CT, Liver 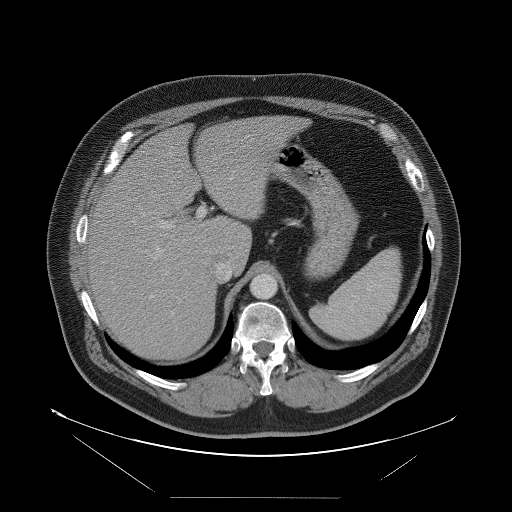
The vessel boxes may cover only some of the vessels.
Hepatic vessel at [113,286,116,289], [171,311,174,314], [229,178,232,180], [182,239,184,241], [159,220,172,228], [151,247,163,258], [144,250,146,252], [133,221,135,224], [165,270,168,274], [150,295,152,297], [199,209,204,215].